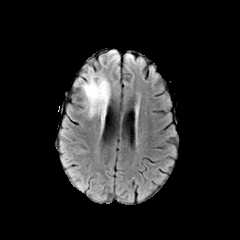
FLAIR MR image.
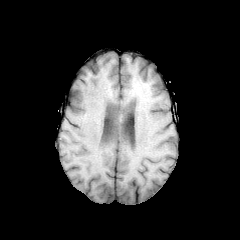
T1-weighted MR of the same slice.
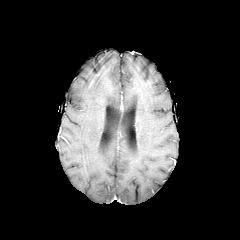
Same slice, post-contrast T1-weighted MRI.
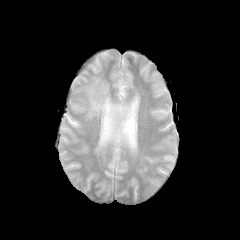
Same slice, T2-weighted MR image.
240x240 px.
Segmented structures:
- edema: rect(78, 67, 111, 127)